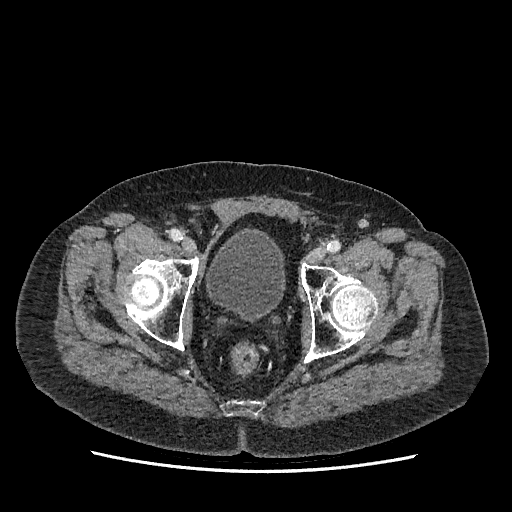 Pelvis, Computed tomography

Urinary bladder: bounding box 206:232:283:319.